CT. Slice 65/114.

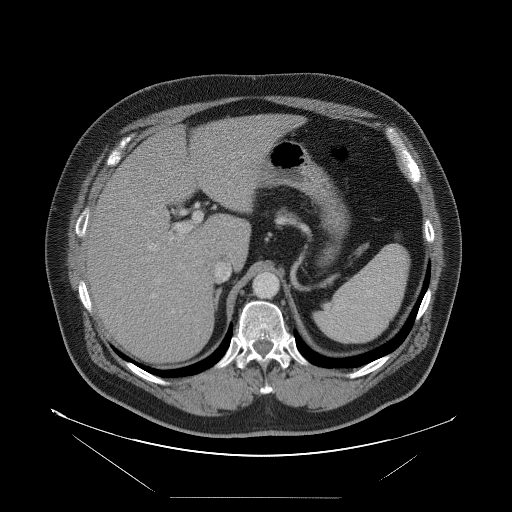

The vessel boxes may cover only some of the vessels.
* hepatic vessel: 228 182 230 183, 148 243 157 250, 141 258 144 260, 129 220 132 223, 146 259 147 260, 168 234 171 243, 155 279 161 282, 117 285 119 287, 151 294 154 297, 175 226 184 230, 171 310 174 312